512x512 px; CT; Abdomen
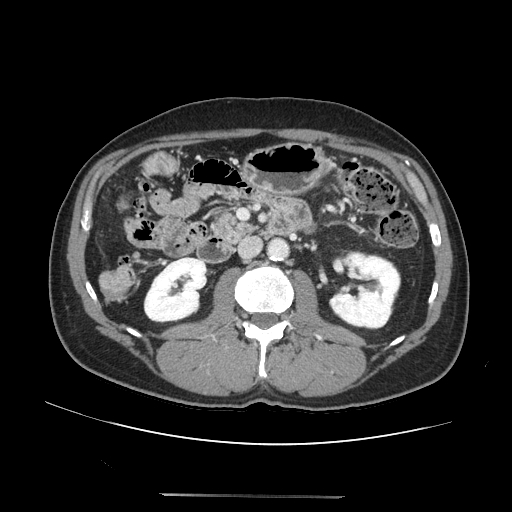 {"pancreas": ["box(213, 212, 256, 244)"]}